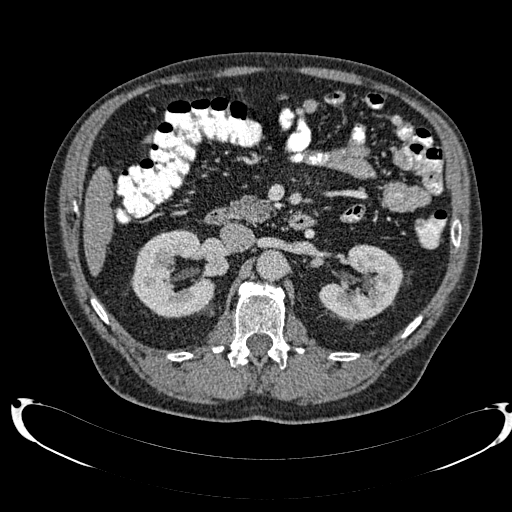

CT slice

Liver: bbox=[83, 166, 112, 273].
Kidney: bbox=[131, 230, 231, 317]; bbox=[319, 245, 402, 322].